CT image | Chest 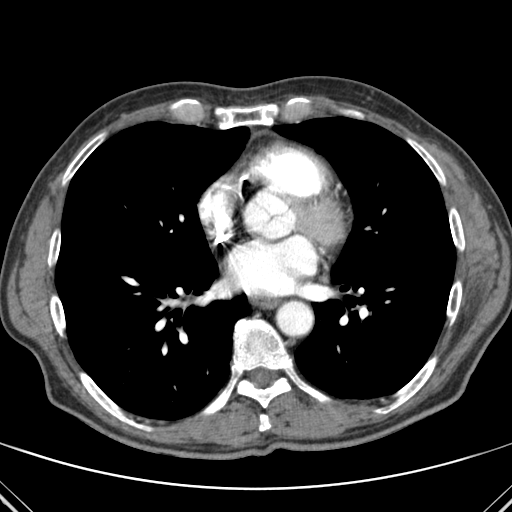 15 bone regions are located at rect(259, 414, 270, 430); rect(449, 208, 464, 250); rect(48, 230, 60, 265); rect(376, 357, 436, 413); rect(203, 319, 329, 415); rect(287, 98, 308, 104); rect(62, 134, 103, 184); rect(50, 296, 65, 335); rect(341, 110, 363, 117); rect(238, 378, 290, 407); rect(408, 139, 445, 184); rect(172, 99, 198, 107); rect(80, 373, 150, 430); rect(216, 104, 277, 128); rect(447, 281, 461, 323). 2 lung regions are bounded by rect(273, 117, 455, 398); rect(55, 122, 249, 419).